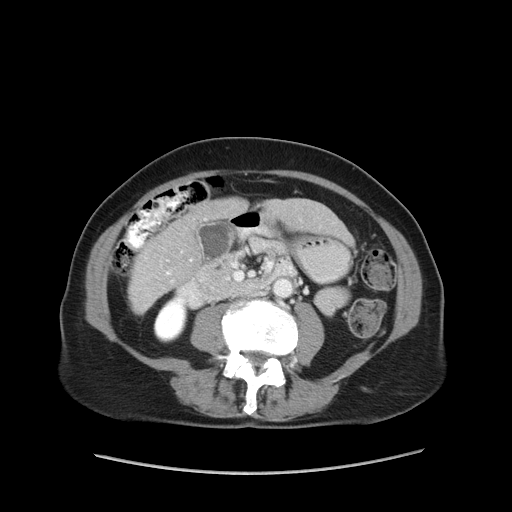 CT image, Abdomen, Image size 512x512
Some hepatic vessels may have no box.
{
  "hepatic_vessel": [
    "(left=167, top=271, right=170, bottom=274)",
    "(left=190, top=259, right=191, bottom=261)"
  ]
}